FLAIR MR.
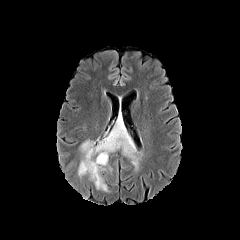
T1-weighted magnetic resonance.
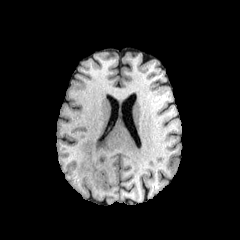
Post-contrast T1-weighted MR image.
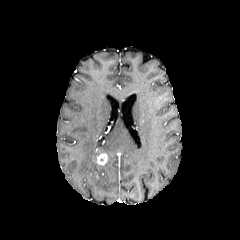
T2-weighted magnetic resonance.
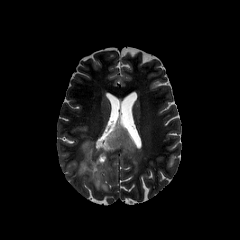
Brain
The enhancing tumor is bounded by region(96, 154, 107, 165). The edema is at region(78, 117, 139, 191).